CT slice | Abdomen | 512x512
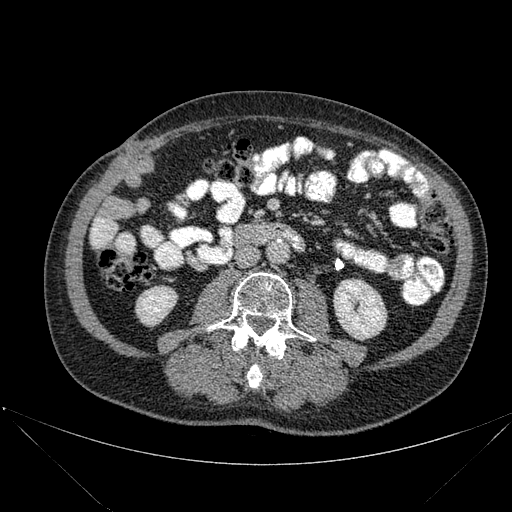 kidney:
  - <box>334,279,386,339</box>
  - <box>136,286,176,325</box>
bone:
  - <box>247,364,262,387</box>
  - <box>207,272,315,358</box>